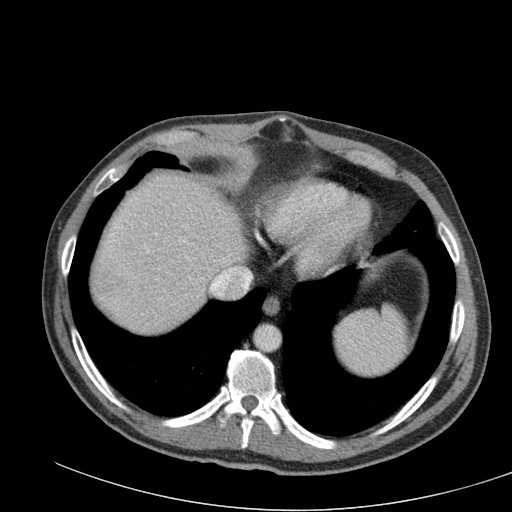

Liver, CT slice
<segmentation>
  <liver>[93,172,244,333]</liver>
</segmentation>